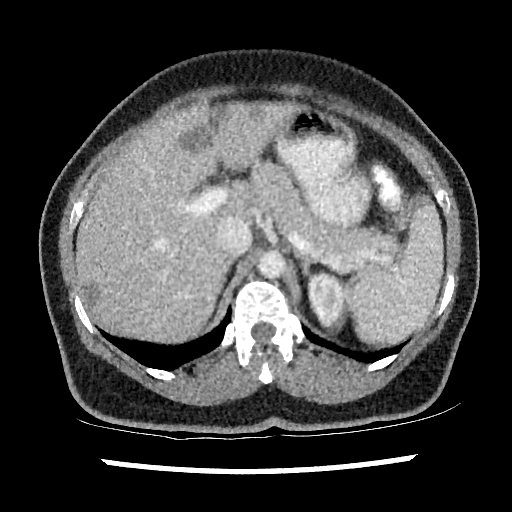
Image size 512x512; CT image; Abdomen
focal liver lesion: region(180, 126, 208, 149); region(213, 107, 230, 119); region(250, 105, 264, 120); region(83, 281, 98, 305) | kidney: region(310, 274, 359, 323) | liver: region(76, 100, 296, 339)